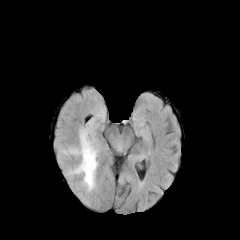
FLAIR magnetic resonance.
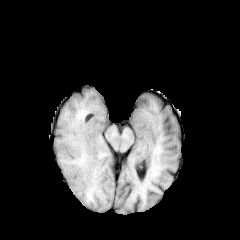
T1-weighted MR.
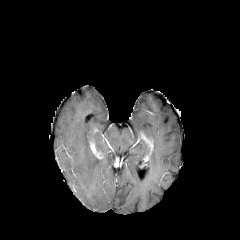
Post-contrast T1-weighted MR of the same slice.
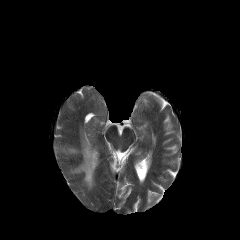
T2-weighted MR image.
240x240; Head
Edema: bounding box <bbox>74, 132, 97, 189</bbox>.